CT image, 512x512 px 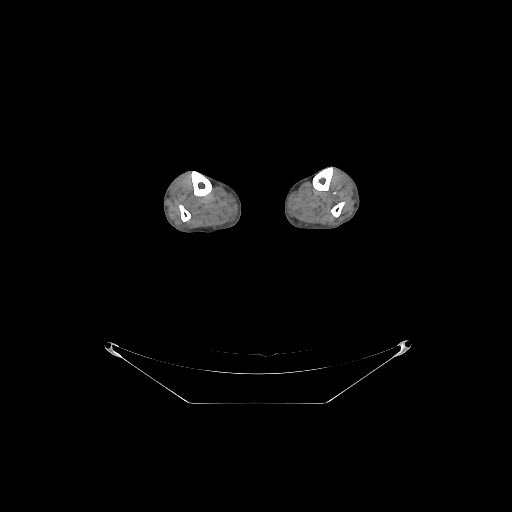

Segmented structures:
* bone: bbox(313, 167, 332, 190); bbox(191, 171, 211, 196); bbox(331, 202, 344, 217); bbox(179, 205, 190, 221)